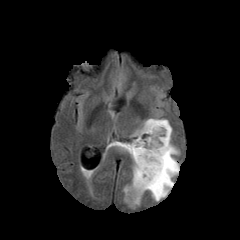
FLAIR MR.
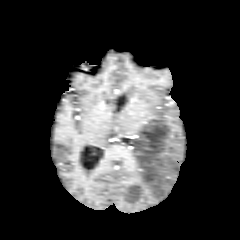
Same slice, T1-weighted MRI.
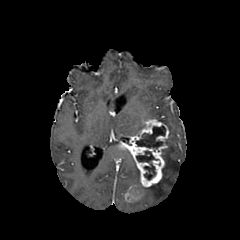
Post-contrast T1-weighted magnetic resonance.
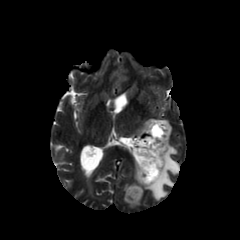
T2-weighted MR.
240x240
The enhancing tumor appears at {"x1": 117, "y1": 119, "x2": 169, "y2": 202}. 3 non-enhancing tumor core regions appear at {"x1": 136, "y1": 151, "x2": 154, "y2": 161}, {"x1": 144, "y1": 164, "x2": 155, "y2": 179}, {"x1": 136, "y1": 126, "x2": 165, "y2": 147}. 2 edema regions appear at {"x1": 132, "y1": 159, "x2": 138, "y2": 183}, {"x1": 143, "y1": 119, "x2": 179, "y2": 201}.